CT image; Abdomen
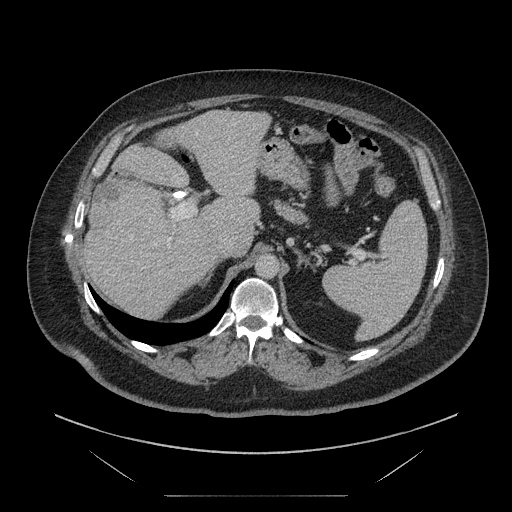

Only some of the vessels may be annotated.
Hepatic vessel: bbox(166, 236, 171, 246); bbox(170, 201, 196, 220).
Liver tumor: bbox(97, 177, 153, 203).